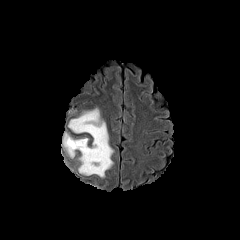
FLAIR MRI.
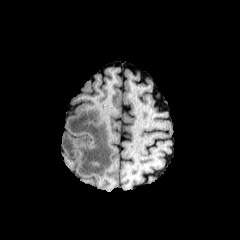
Same slice, T1-weighted magnetic resonance.
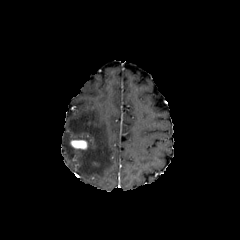
Post-contrast T1-weighted MR image.
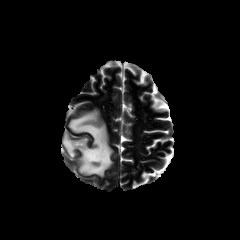
T2-weighted MR of the same slice.
Brain | 240x240
Edema: (62, 132, 74, 158), (68, 109, 114, 177).
Enhancing tumor: (71, 138, 88, 150).